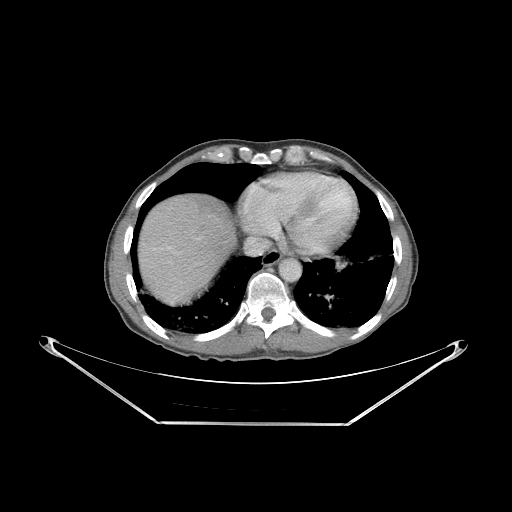 Image size 512x512; CT scan slice

The liver is at rect(138, 194, 235, 307). 3 lung regions appear at rect(130, 163, 260, 284); rect(143, 255, 264, 333); rect(293, 173, 393, 328). 10 bone regions appear at rect(136, 183, 155, 207); rect(126, 274, 136, 300); rect(124, 226, 132, 253); rect(143, 316, 168, 338); rect(351, 315, 380, 338); rect(386, 277, 396, 299); rect(252, 154, 270, 163); rect(377, 192, 392, 219); rect(195, 273, 333, 340); rect(393, 236, 401, 263).